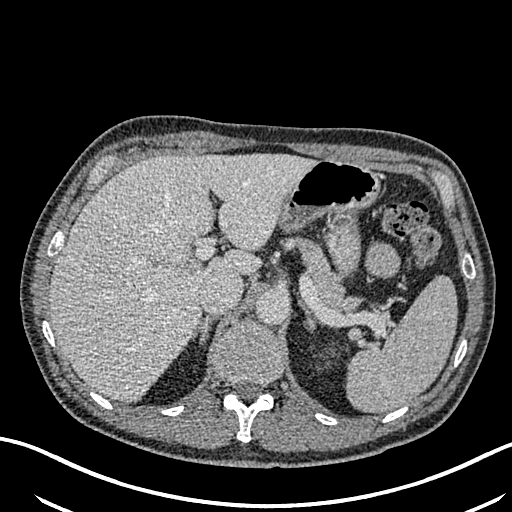 Image size 512x512 | CT slice
The liver is bounded by l=49, t=155, r=316, b=401.